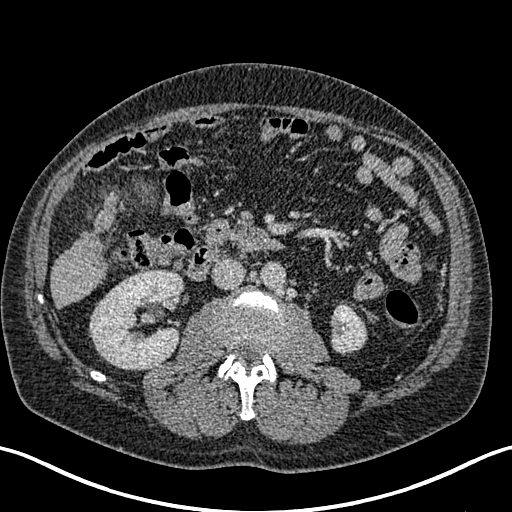 CT image, Liver
Kidney at l=90, t=271, r=182, b=369; l=332, t=305, r=365, b=351.
Liver at l=50, t=231, r=107, b=308; l=88, t=194, r=117, b=230.
Hepatic lesion at l=85, t=221, r=108, b=260.